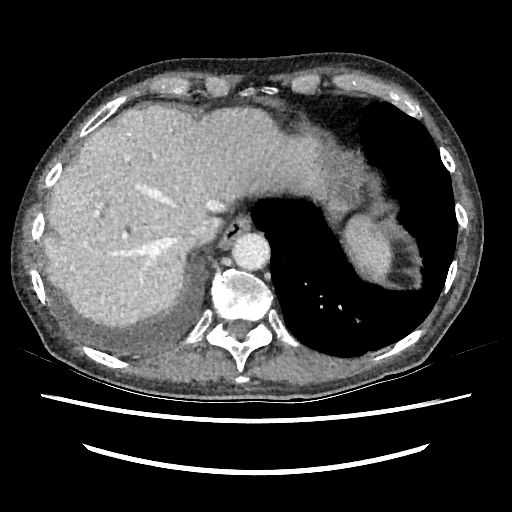

CT image | Liver

liver: <box>43,105,329,324</box>